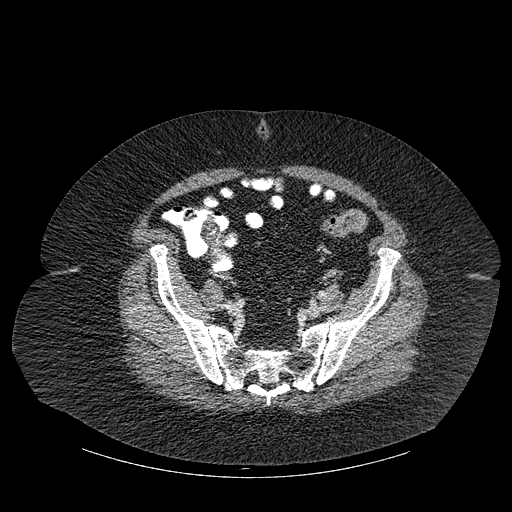

CT
<segmentation>
  <bone>150:245:400:404</bone>
</segmentation>